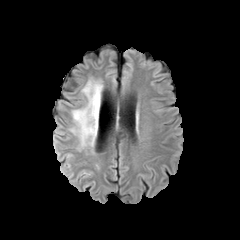
FLAIR MR.
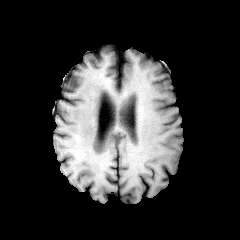
T1-weighted MR.
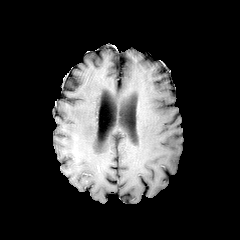
Post-contrast T1-weighted MR image of the same slice.
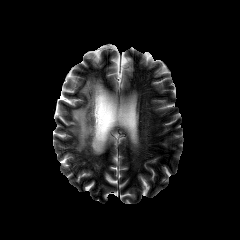
T2-weighted MRI of the same slice.
240x240. Head.
Edema at box(69, 79, 103, 151).